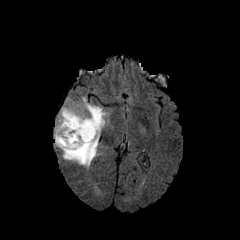
FLAIR MR image.
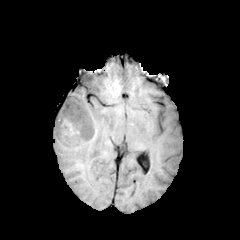
Same slice, T1-weighted MR image.
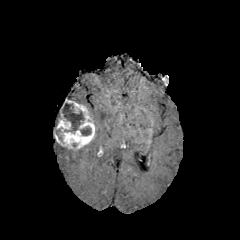
Post-contrast T1-weighted magnetic resonance.
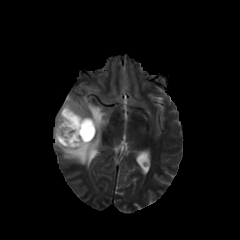
Same slice, T2-weighted MRI.
240x240 px
edema:
  - (54, 95, 111, 170)
non-enhancing_tumor_core:
  - (61, 103, 91, 136)
  - (56, 129, 64, 142)
enhancing_tumor:
  - (54, 98, 94, 150)